512x512 px, CT slice
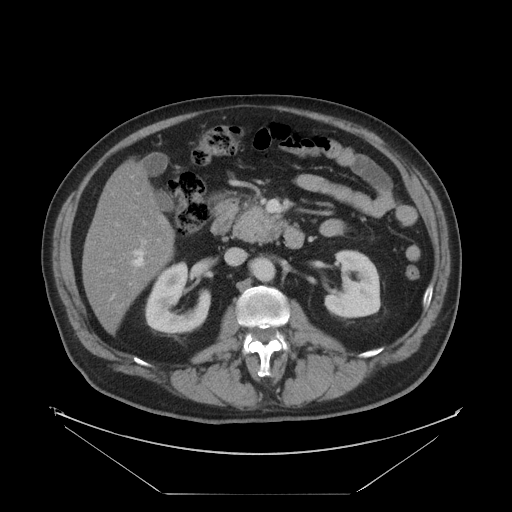

The pancreas lies within l=235, t=201, r=285, b=242.